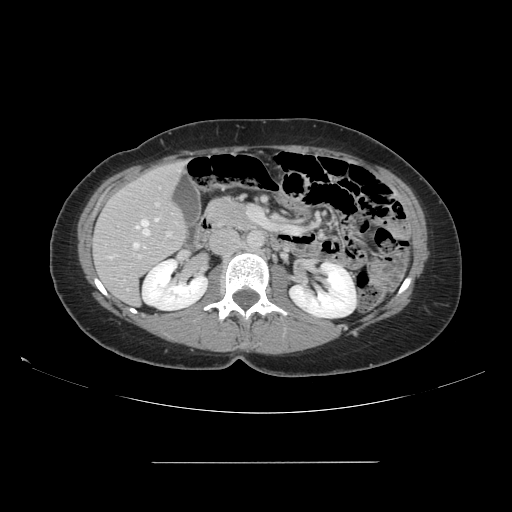

CT scan slice, Abdomen
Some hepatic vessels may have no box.
Hepatic vessel: bounding box 155,203,158,205; 138,255,140,257; 135,219,149,235; 166,232,171,235; 133,243,139,248; 155,219,158,221; 107,255,116,258.